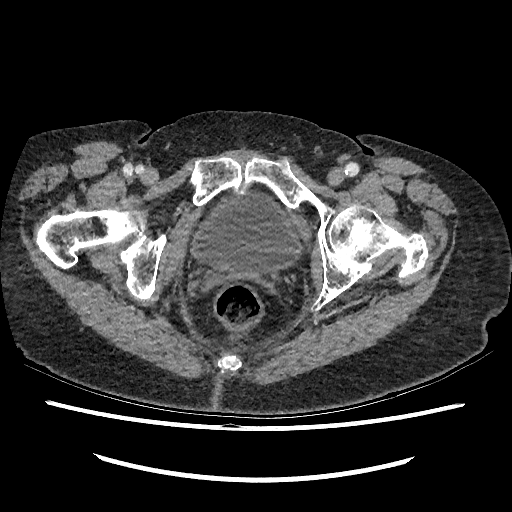

Pelvis; CT image
Urinary bladder: bounding box box=[186, 188, 304, 277].